MRI, Hippocampus
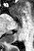 {
  "posterior_hippocampus": [
    "(6,33,16,42)"
  ],
  "anterior_hippocampus": [
    "(12,15,14,17)"
  ]
}